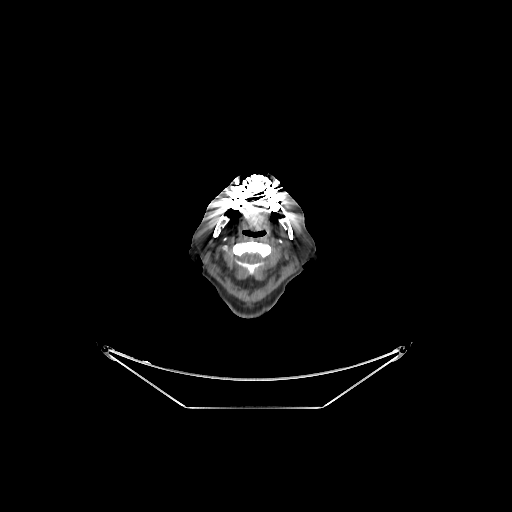

CT slice

{
  "bone": [
    "region(213, 214, 229, 237)",
    "region(229, 174, 292, 239)",
    "region(228, 238, 274, 274)"
  ]
}